CT slice
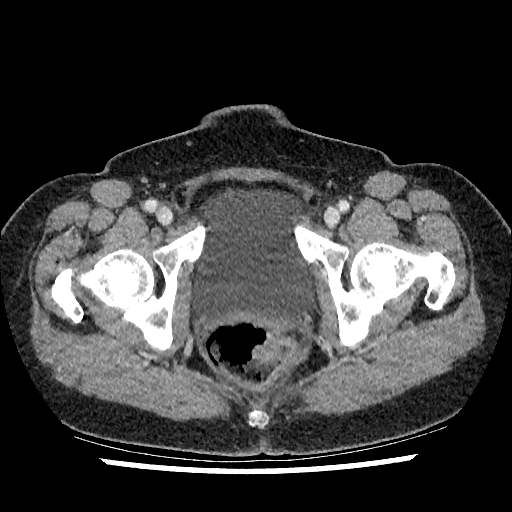
Urinary bladder at x1=190 y1=188 x2=319 y2=324.